FLAIR MR.
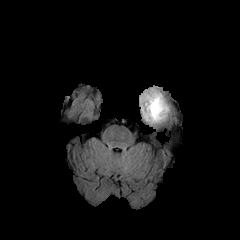
T1-weighted magnetic resonance.
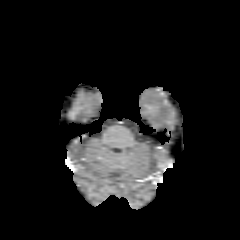
Post-contrast T1-weighted MRI.
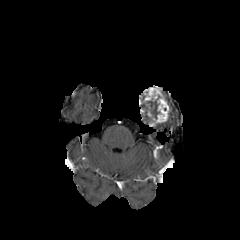
T2-weighted MR.
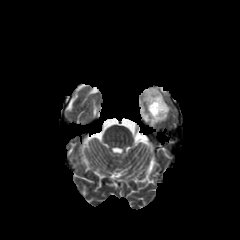
Image size 240x240
Enhancing tumor: bounding box l=139, t=88, r=170, b=126.
Non-enhancing tumor core: bounding box l=140, t=100, r=160, b=121.